FLAIR MR image.
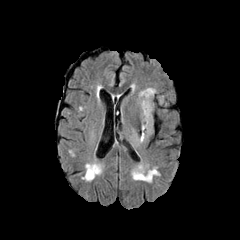
T1-weighted MR.
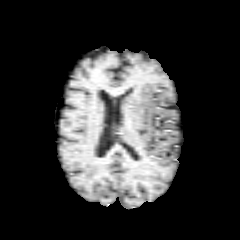
Post-contrast T1-weighted MR.
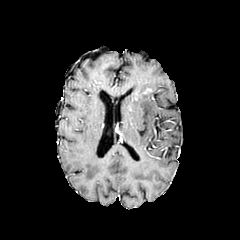
T2-weighted MR.
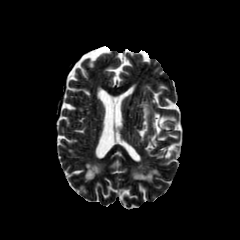
Brain, 240x240
Edema at box=[140, 87, 155, 142].